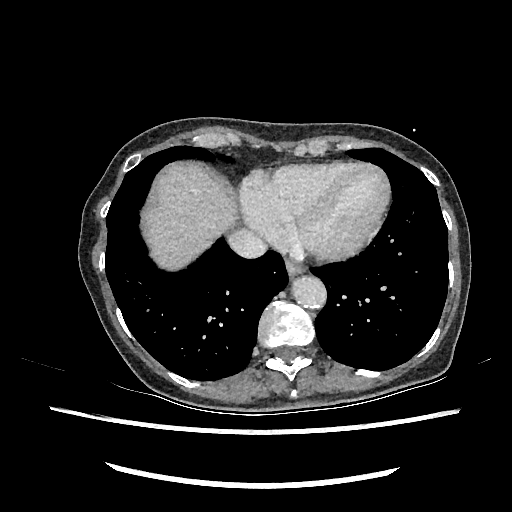

Liver. CT image. <segmentation>
  <liver>bbox=[146, 166, 235, 267]</liver>
</segmentation>